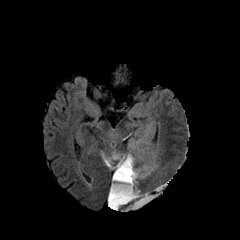
FLAIR MR.
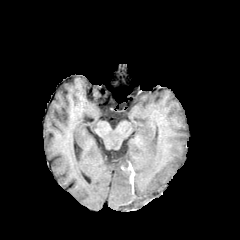
T1-weighted magnetic resonance.
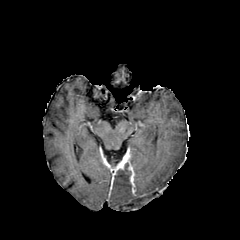
Post-contrast T1-weighted MRI.
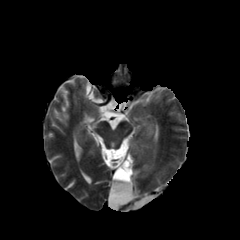
T2-weighted MR.
non-enhancing tumor core: region(114, 163, 131, 181); region(130, 158, 137, 197); region(104, 148, 126, 164) | enhancing tumor: region(114, 148, 134, 186) | edema: region(108, 154, 117, 164); region(108, 153, 160, 210)